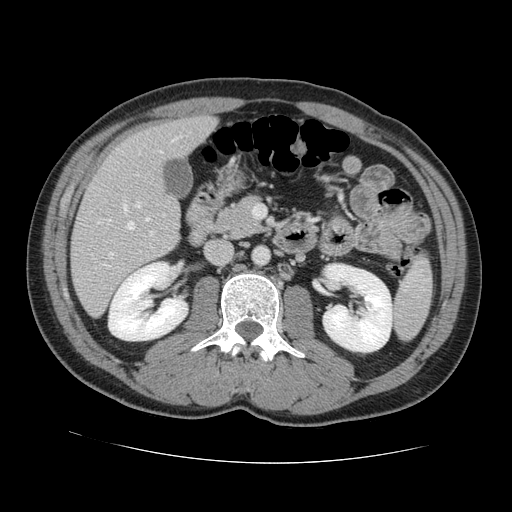
CT
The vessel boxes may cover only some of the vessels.
14 hepatic vessel regions appear at <box>149,244,151,246</box>, <box>96,219,101,223</box>, <box>158,150,162,153</box>, <box>149,231,153,234</box>, <box>107,219,110,224</box>, <box>172,133,181,141</box>, <box>145,217,149,221</box>, <box>138,150,140,154</box>, <box>127,222,133,229</box>, <box>103,264,109,267</box>, <box>123,203,126,212</box>, <box>136,202,140,207</box>, <box>162,212,163,215</box>, <box>109,252,112,258</box>.